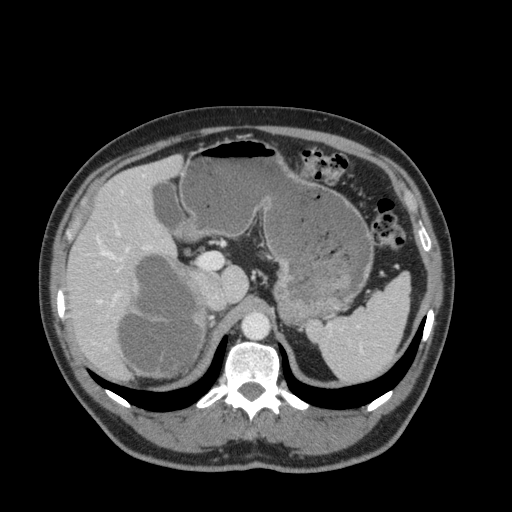

Image size 512x512; CT slice
Annotated regions:
- liver: <box>67,157,180,379</box>, <box>220,266,247,301</box>